Field of view 240 mm wide, 1.00 mm slice spacing | Brain
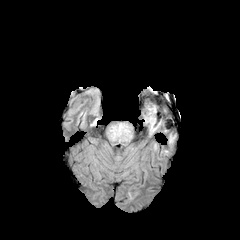
FLAIR magnetic resonance.
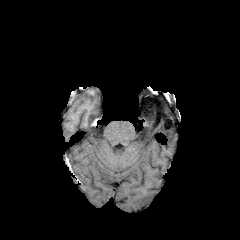
T1-weighted magnetic resonance.
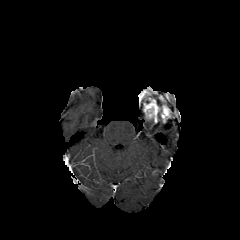
Post-contrast T1-weighted MR.
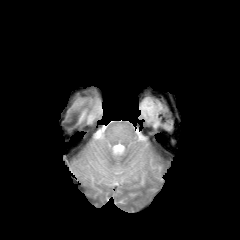
T2-weighted MR image of the same slice.
The enhancing tumor lies within box(144, 101, 159, 119).